Image size 512x512 | CT image
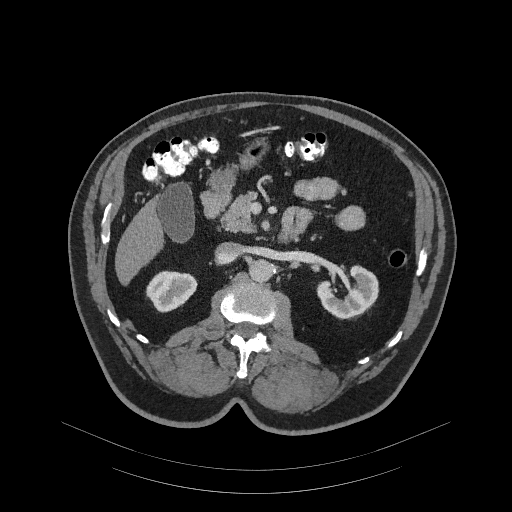

The pancreas appears at box=[223, 192, 255, 232].